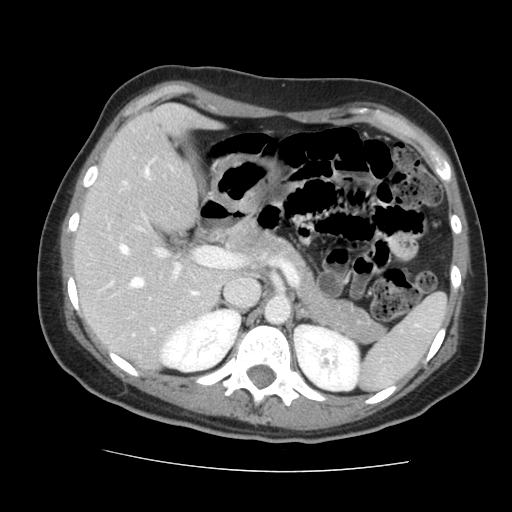

CT slice | Abdomen

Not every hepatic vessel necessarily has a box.
hepatic vessel: (x1=130, y1=278, x2=142, y2=287), (x1=119, y1=245, x2=127, y2=253), (x1=173, y1=264, x2=179, y2=275), (x1=151, y1=329, x2=153, y2=330), (x1=110, y1=282, x2=111, y2=284)